Brain. Field of view 240 mm wide, 1.00 mm slice spacing.
FLAIR MR image.
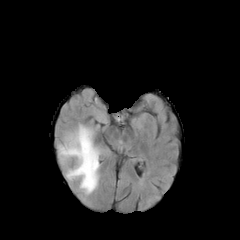
T1-weighted MRI.
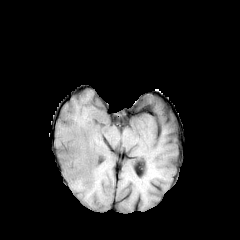
Post-contrast T1-weighted MR image.
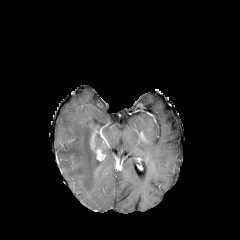
T2-weighted MRI.
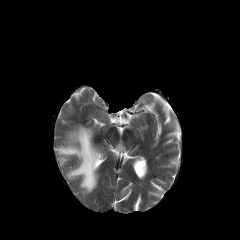
Edema — x1=58 y1=125 x2=99 y2=194.